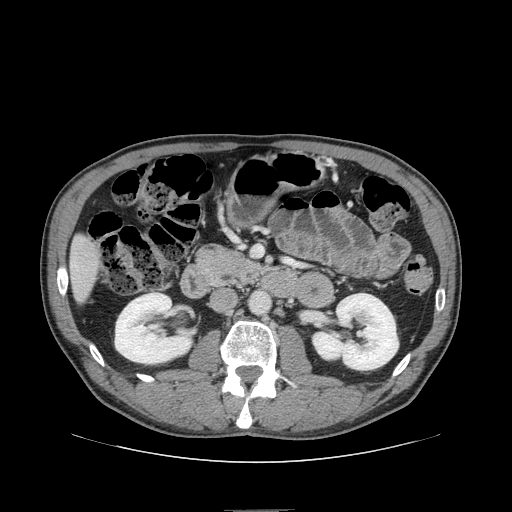 CT | Image size 512x512 | Abdomen

Pancreas — 197 246 268 287.